Chest, CT 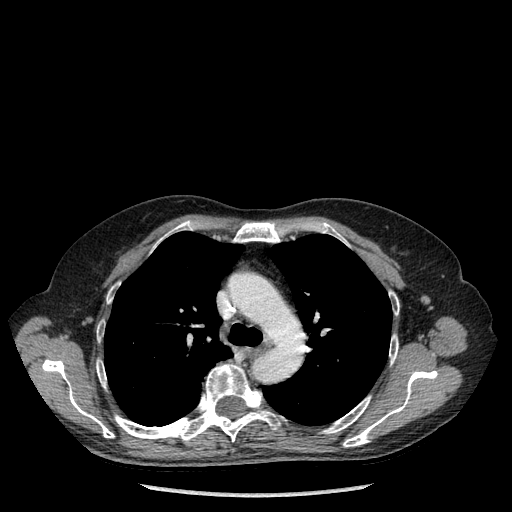
<segmentation>
  <lung>left=104, top=231, right=262, bottom=426; left=263, top=234, right=392, bottom=425</lung>
  <bone>left=320, top=223, right=349, bottom=246; left=343, top=370, right=437, bottom=447; left=96, top=359, right=106, bottom=388; left=106, top=287, right=113, bottom=303; left=152, top=220, right=192, bottom=250; left=233, top=222, right=280, bottom=242; left=321, top=396, right=370, bottom=433; left=389, top=290, right=399, bottom=315; left=42, top=358, right=114, bottom=438; left=97, top=321, right=104, bottom=341; left=115, top=364, right=286, bottom=441; left=389, top=334, right=398, bottom=364</bone>
</segmentation>